512x512, Computed tomography 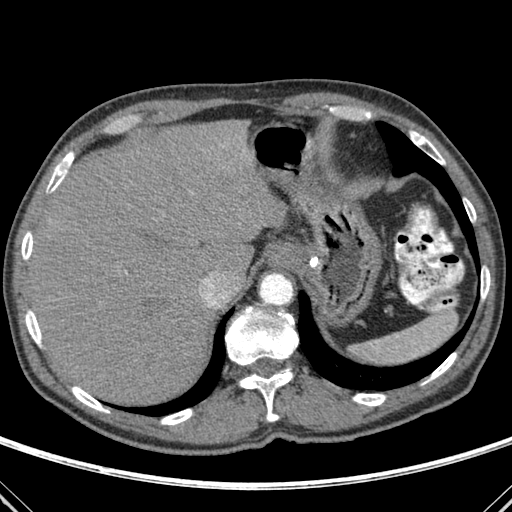

12 bone regions are located at <bbox>239, 369, 292, 421</bbox>, <bbox>160, 409, 192, 424</bbox>, <bbox>72, 386, 109, 412</bbox>, <bbox>481, 266, 490, 299</bbox>, <bbox>21, 232, 32, 259</bbox>, <bbox>25, 310, 41, 345</bbox>, <bbox>463, 198, 476, 221</bbox>, <bbox>47, 153, 73, 192</bbox>, <bbox>410, 131, 445, 164</bbox>, <bbox>423, 352, 456, 384</bbox>, <bbox>225, 307, 298, 366</bbox>, <bbox>353, 393, 385, 406</bbox>. 3 lung regions are bounded by <bbox>110, 309, 233, 415</bbox>, <bbox>298, 291, 476, 390</bbox>, <bbox>376, 121, 476, 263</bbox>. The liver lies within <bbox>28, 119, 285, 406</bbox>.